Brain. Image size 240x240.
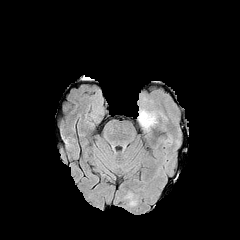
FLAIR magnetic resonance.
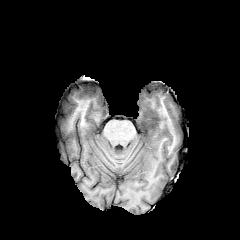
T1-weighted MR of the same slice.
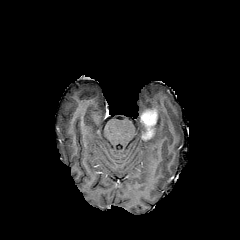
Post-contrast T1-weighted magnetic resonance.
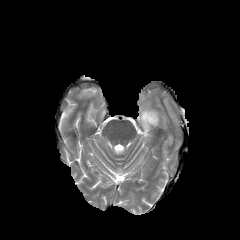
T2-weighted MR.
Enhancing tumor — left=140, top=110, right=156, bottom=138.
Edema — left=137, top=108, right=149, bottom=121.